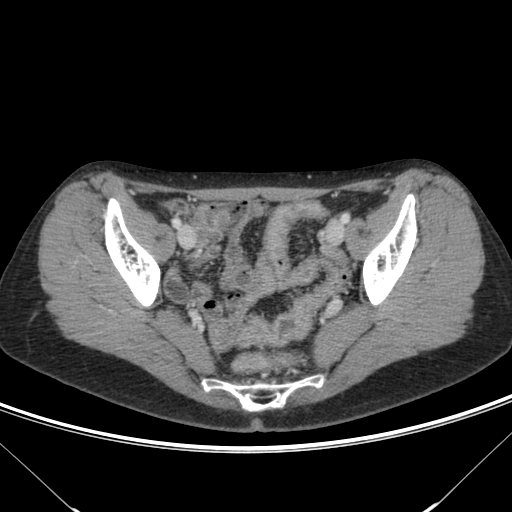

CT
colon_tumor:
  - 236 295 324 346